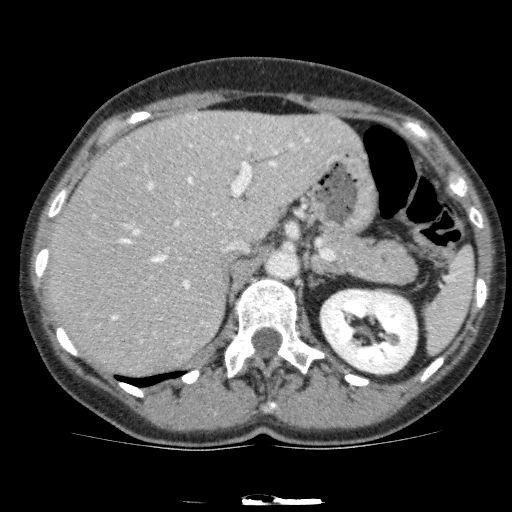 CT slice | 512x512 | Abdomen

Liver: bounding box bbox(47, 110, 366, 376).
Kidney: bounding box bbox(321, 290, 416, 373).